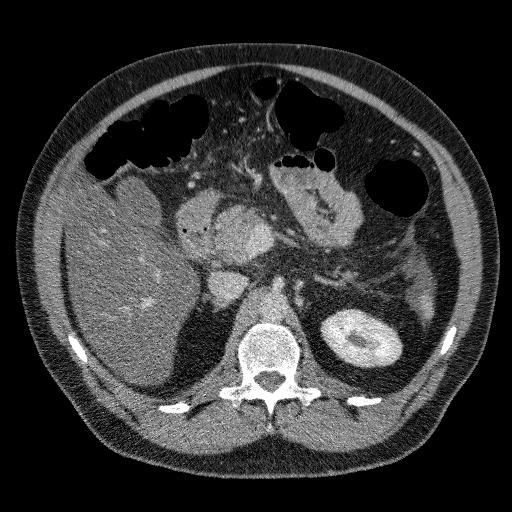

CT image

kidney:
  - (323, 311, 400, 365)
liver:
  - (65, 182, 197, 384)